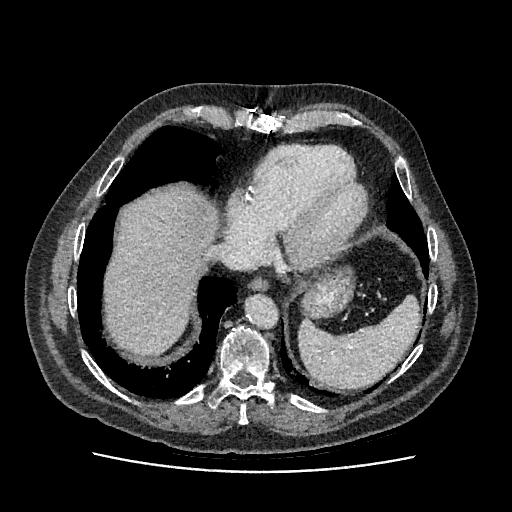

CT, Liver
liver: <box>104,190,215,354</box>